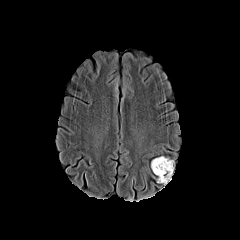
FLAIR MR image.
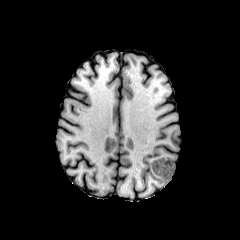
T1-weighted magnetic resonance of the same slice.
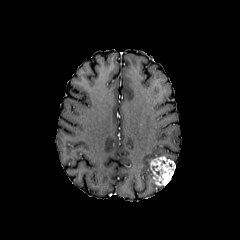
Same slice, post-contrast T1-weighted MR image.
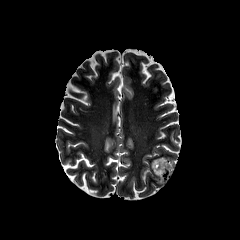
T2-weighted MRI.
Brain. 240x240 px.
The enhancing tumor appears at left=150, top=155, right=175, bottom=185.